CT scan slice.

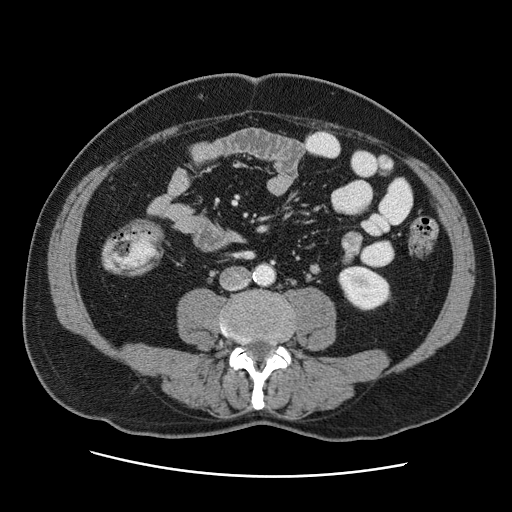
Colon tumor: bounding box rect(129, 220, 164, 241).